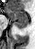
MRI, Hippocampus
Anterior hippocampus = region(7, 9, 28, 21).
Posterior hippocampus = region(14, 22, 28, 28).